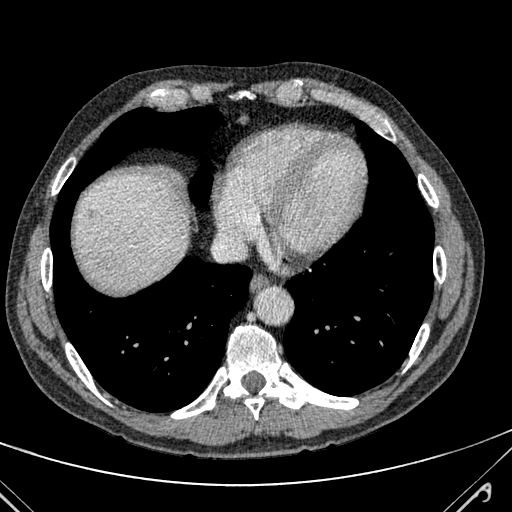

CT.

liver:
  - 74:173:189:288
hepatic_lesion:
  - 182:210:189:225